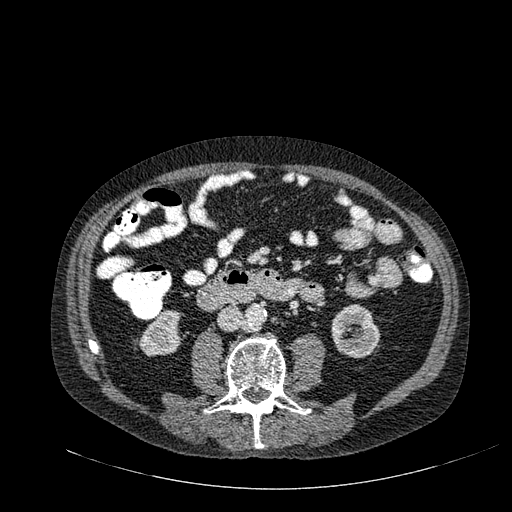

512x512 px; Abdomen; CT
2 kidney regions are located at 331 304 380 357, 139 310 182 356.